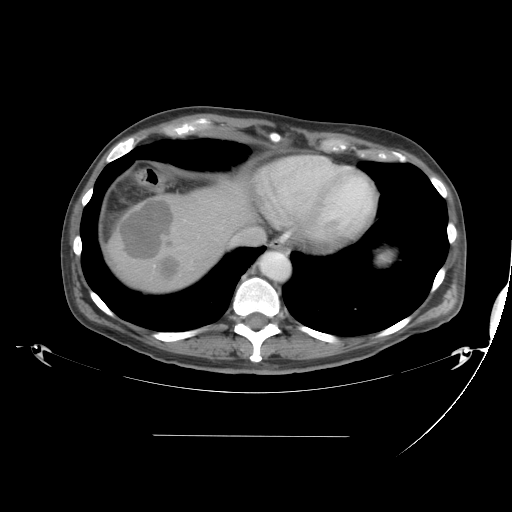 Abdomen | CT image
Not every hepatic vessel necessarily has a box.
Segmented structures:
- hepatic vessel: <bbox>248, 229, 250, 232</bbox>
- liver tumor: <bbox>157, 258, 179, 277</bbox>, <bbox>115, 200, 172, 259</bbox>